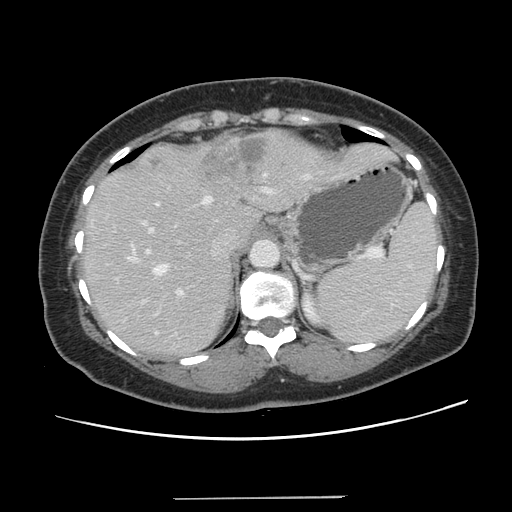

Computed tomography
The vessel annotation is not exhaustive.
2 liver tumor regions are bounded by box(201, 136, 267, 187); box(147, 156, 159, 167). 12 hepatic vessel regions are located at box(203, 196, 211, 203); box(127, 245, 136, 260); box(155, 202, 159, 205); box(263, 188, 272, 192); box(142, 300, 146, 302); box(154, 264, 167, 275); box(146, 250, 149, 253); box(149, 228, 153, 231); box(155, 332, 157, 334); box(143, 221, 146, 224); box(177, 290, 182, 295); box(264, 173, 265, 176).